Abdomen | Slice 34 of 103 | CT slice

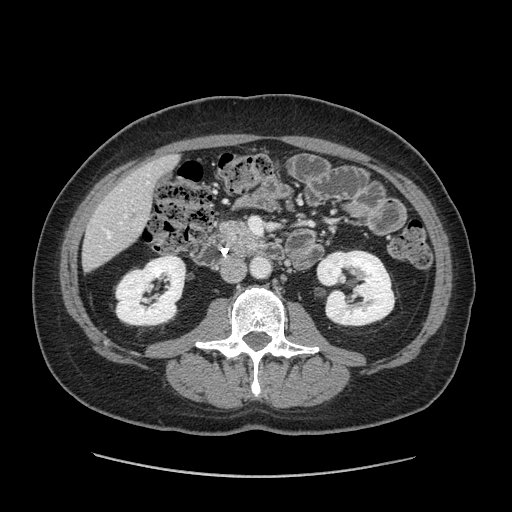

The pancreas lies within 220 222 260 248.